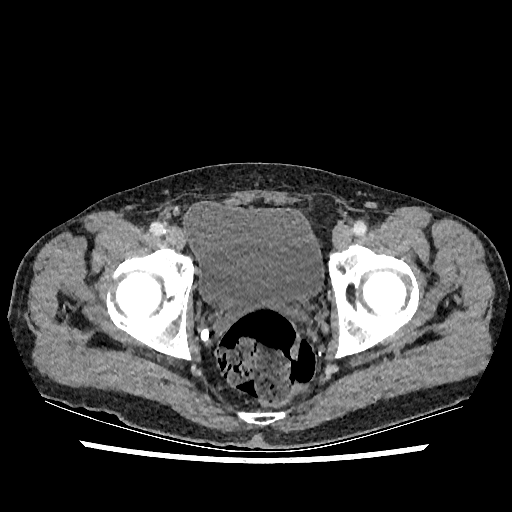 512x512 px. CT. Urinary bladder — (184, 201, 324, 330).